CT
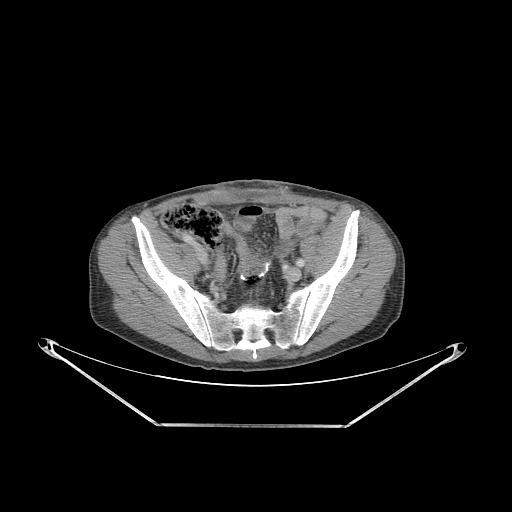

Segmented structures:
- bone: bbox(276, 210, 359, 348); bbox(132, 217, 270, 358)